Brain
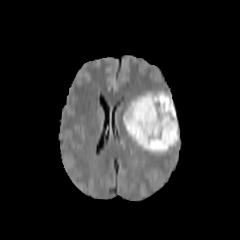
FLAIR MRI.
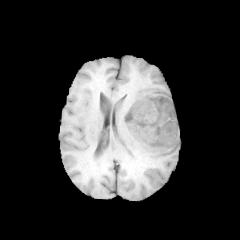
T1-weighted MRI.
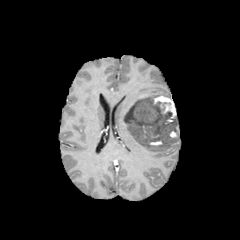
Post-contrast T1-weighted MR.
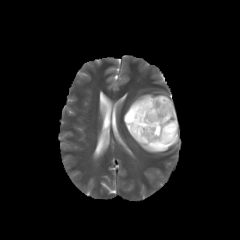
Same slice, T2-weighted MRI.
3 enhancing tumor regions appear at rect(169, 122, 179, 138); rect(148, 140, 162, 145); rect(153, 94, 176, 123). The non-enhancing tumor core is bounded by rect(125, 97, 178, 149). 2 edema regions are located at rect(124, 92, 154, 120); rect(125, 122, 167, 153).